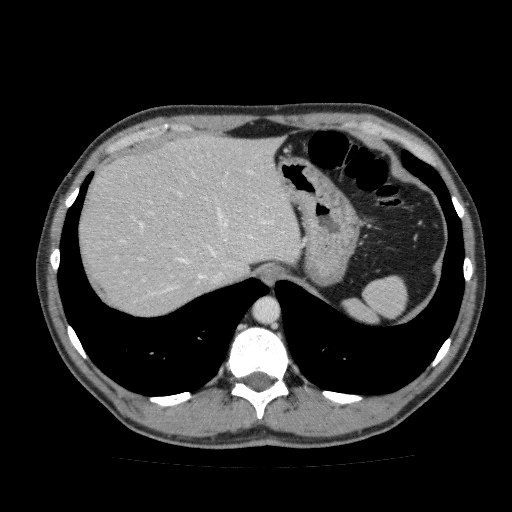
CT image; Abdomen
Liver at 78, 135, 302, 318.